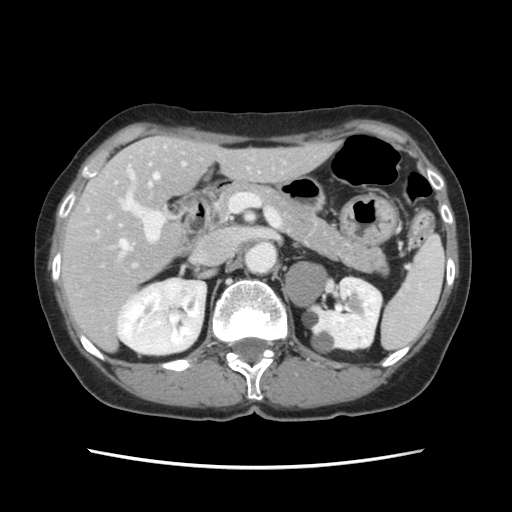 Liver | CT
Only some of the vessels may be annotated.
Findings:
* hepatic vessel: 164 146 165 147, 127 165 133 180, 119 240 129 253, 149 183 151 185, 153 173 158 178, 182 163 184 165